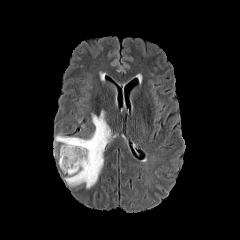
FLAIR MR image.
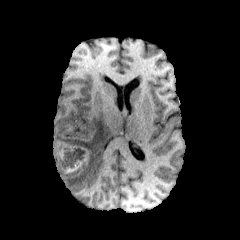
T1-weighted MR image of the same slice.
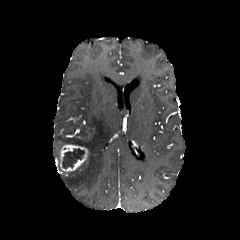
Post-contrast T1-weighted magnetic resonance.
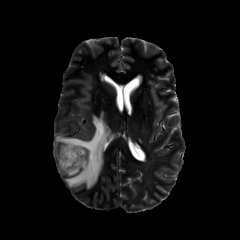
T2-weighted MRI of the same slice.
Image size 240x240
Enhancing tumor at (58, 144, 88, 172).
Non-enhancing tumor core at (62, 148, 84, 169).
Edema at (54, 111, 111, 189).